FLAIR MR image.
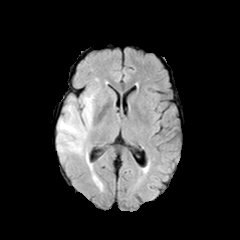
T1-weighted MR image.
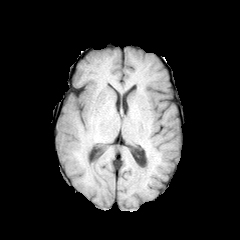
Post-contrast T1-weighted MR.
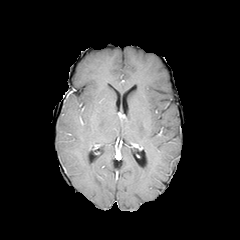
T2-weighted magnetic resonance.
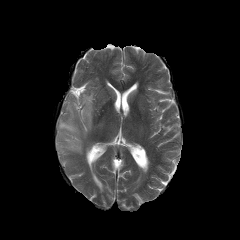
Brain
{"edema": ["box=[56, 89, 96, 161]"]}